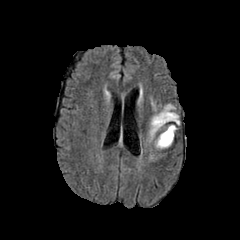
FLAIR MR.
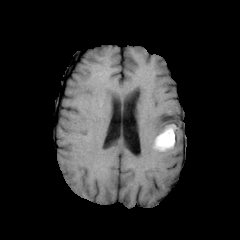
T1-weighted MRI.
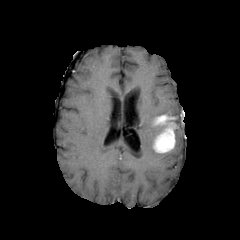
Same slice, post-contrast T1-weighted magnetic resonance.
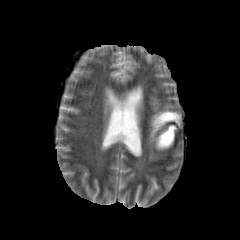
T2-weighted MR.
Brain; 240x240
{"edema": ["bbox(173, 117, 180, 135)", "bbox(147, 98, 179, 160)", "bbox(137, 88, 143, 109)"], "non-enhancing_tumor_core": ["bbox(153, 136, 174, 152)", "bbox(153, 120, 173, 135)"], "enhancing_tumor": ["bbox(154, 114, 177, 125)", "bbox(155, 123, 175, 149)"]}